Brain; Slice 120/155
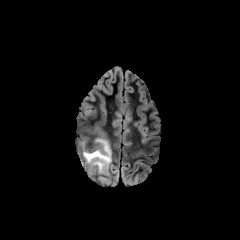
FLAIR MR image.
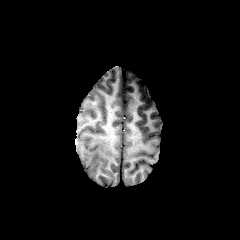
T1-weighted MR image of the same slice.
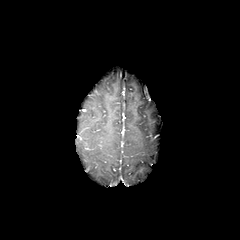
Post-contrast T1-weighted MR image.
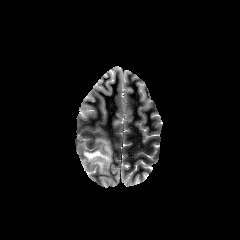
Same slice, T2-weighted MRI.
<segmentation>
  <edema>l=83, t=138, r=111, b=174</edema>
</segmentation>